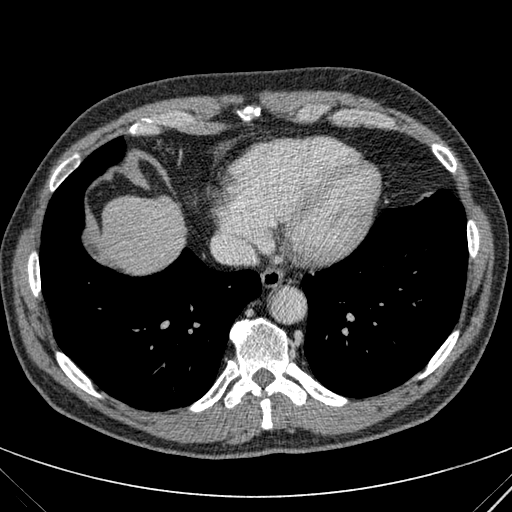 CT | Image size 512x512
<segmentation>
  <liver>(99,196,183,272)</liver>
</segmentation>